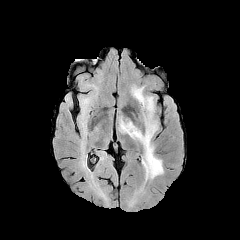
FLAIR MR image.
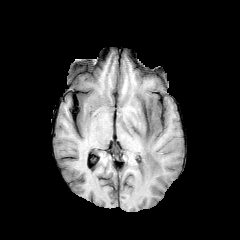
T1-weighted MR image.
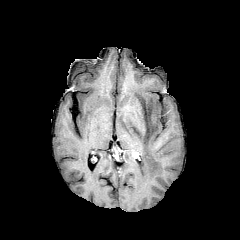
Post-contrast T1-weighted MR.
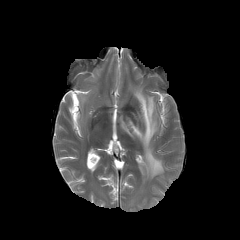
T2-weighted magnetic resonance of the same slice.
Image size 240x240.
Non-enhancing tumor core: [x1=144, y1=108, x2=151, y2=131].
Edema: [x1=119, y1=86, x2=165, y2=180].